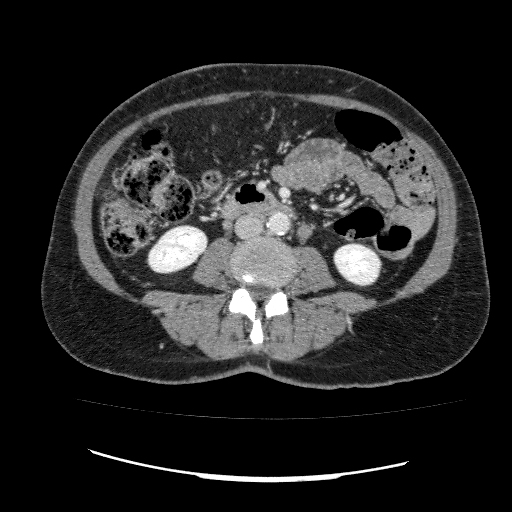

512x512; CT scan slice
<segmentation>
  <kidney>rect(335, 244, 379, 284); rect(149, 226, 206, 272)</kidney>
</segmentation>